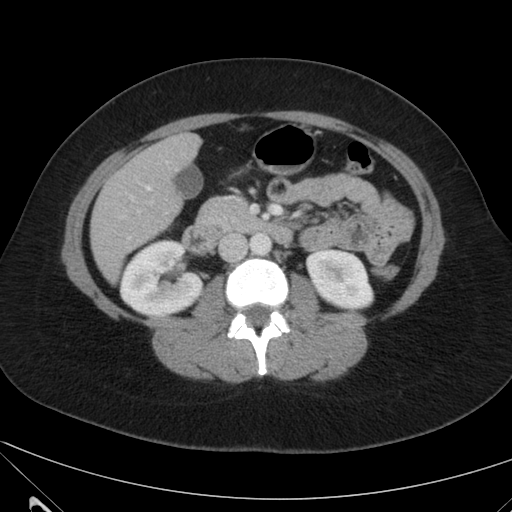 Computed tomography

The liver is at left=91, top=132, right=200, bottom=281. 2 kidney regions are located at left=310, top=250, right=371, bottom=307; left=122, top=242, right=201, bottom=315.